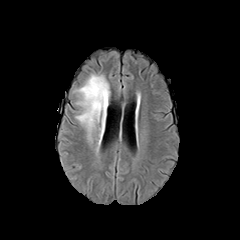
FLAIR MR.
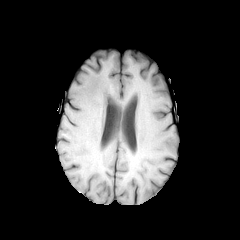
T1-weighted magnetic resonance of the same slice.
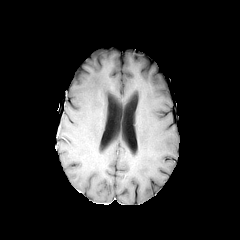
Post-contrast T1-weighted MRI.
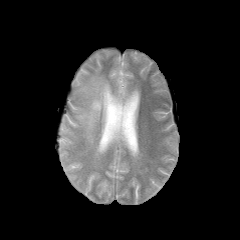
T2-weighted MR image.
240x240.
Findings:
* edema: <box>74,72,110,151</box>